Slice index 63 | CT 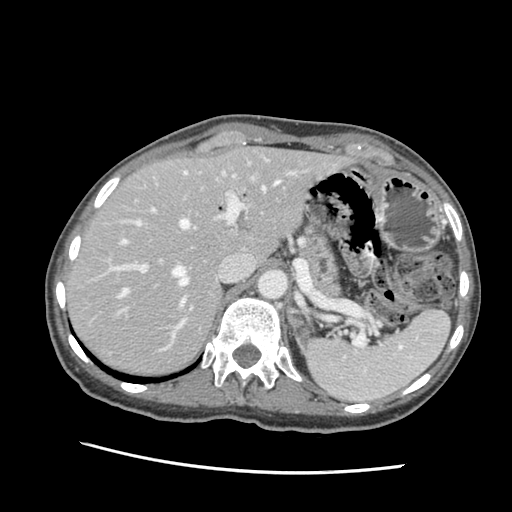

pancreas: left=303, top=225, right=340, bottom=299